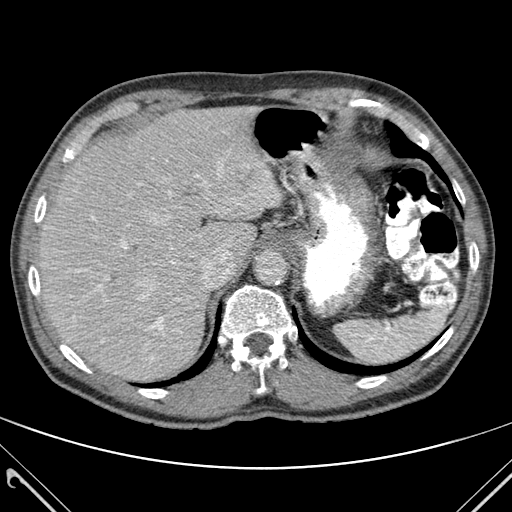
CT, Liver

lung:
  - bbox(165, 338, 215, 383)
  - bbox(385, 123, 449, 187)
  - bbox(296, 316, 425, 374)
bone:
  - bbox(139, 389, 167, 398)
  - bbox(222, 286, 296, 392)
  - bbox(470, 243, 478, 269)
  - bbox(357, 376, 385, 388)
  - bbox(454, 181, 464, 202)
  - bbox(414, 130, 428, 148)
  - bbox(64, 149, 73, 160)
  - bbox(60, 345, 90, 372)
  - bbox(29, 267, 39, 294)
  - bbox(35, 196, 45, 223)
  - bbox(423, 328, 452, 358)
liver:
  - bbox(40, 106, 278, 381)